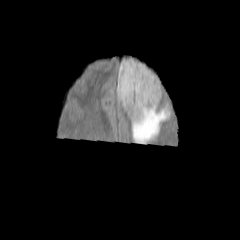
FLAIR MR.
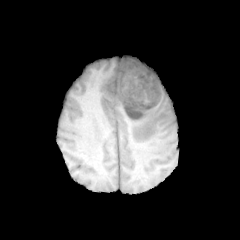
T1-weighted MR image of the same slice.
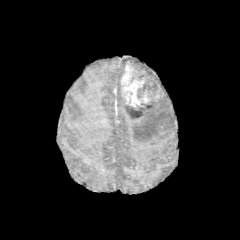
Post-contrast T1-weighted MR.
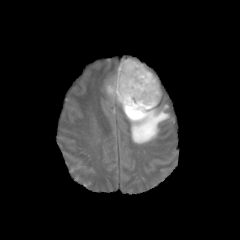
Same slice, T2-weighted MR image.
Image size 240x240 | Brain
Edema at box(126, 101, 170, 143); box(103, 57, 148, 111).
Non-enhancing tumor core at box(125, 95, 162, 119); box(127, 61, 160, 96).
Enhancing tumor at box(120, 62, 159, 107).